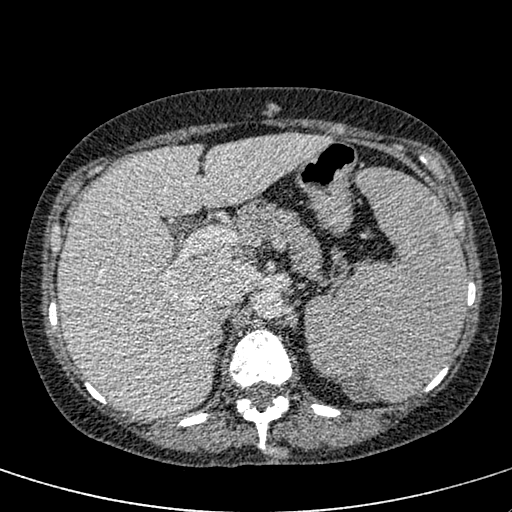 CT image
<segmentation>
  <liver>58,135,332,417</liver>
</segmentation>